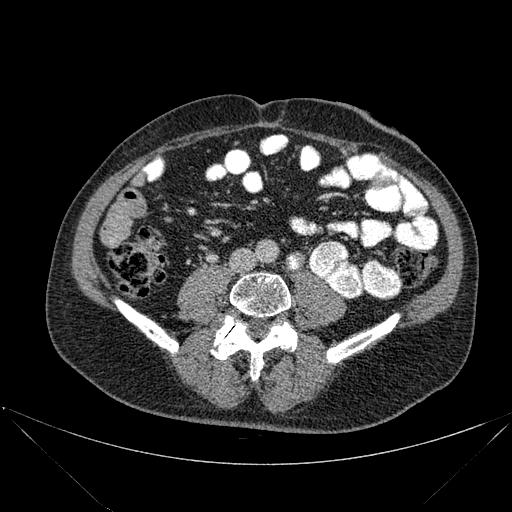

CT scan slice
<segmentation>
  <bone>region(115, 300, 178, 353); region(211, 316, 297, 379); region(230, 273, 290, 316); region(327, 314, 399, 362)</bone>
</segmentation>